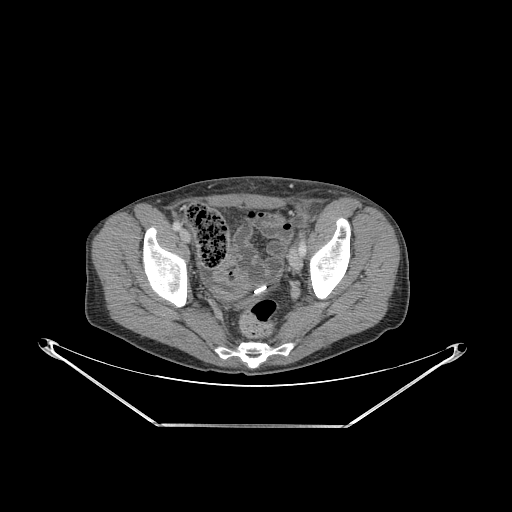

Computed tomography, Image size 512x512
3 bone regions are located at (143, 228, 186, 306), (215, 342, 293, 368), (310, 218, 350, 298).